Brain. Image size 240x240.
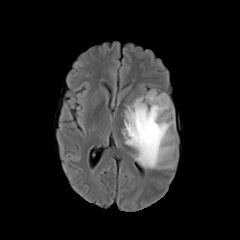
FLAIR MR image.
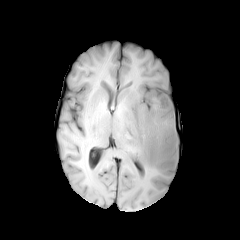
T1-weighted MR of the same slice.
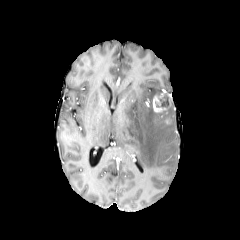
Post-contrast T1-weighted MRI.
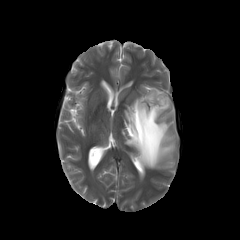
T2-weighted MR image of the same slice.
Edema: bounding box (x1=121, y1=85, x2=178, y2=171).
Enhancing tumor: bounding box (x1=153, y1=96, x2=162, y2=111).
Non-enhancing tumor core: bounding box (x1=151, y1=91, x2=174, y2=113).